Image width 240 mm; Brain
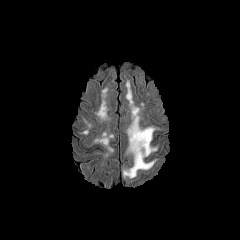
FLAIR MRI.
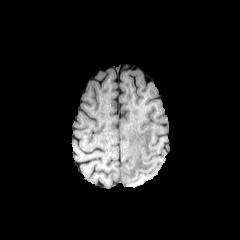
T1-weighted MR.
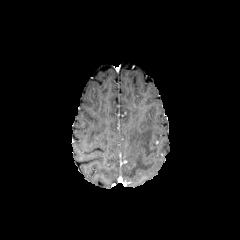
Post-contrast T1-weighted magnetic resonance.
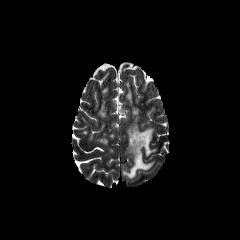
T2-weighted MR of the same slice.
Findings:
* edema: (left=97, top=101, right=106, bottom=120), (left=123, top=107, right=157, bottom=178), (left=126, top=82, right=132, bottom=106), (left=95, top=138, right=108, bottom=145)